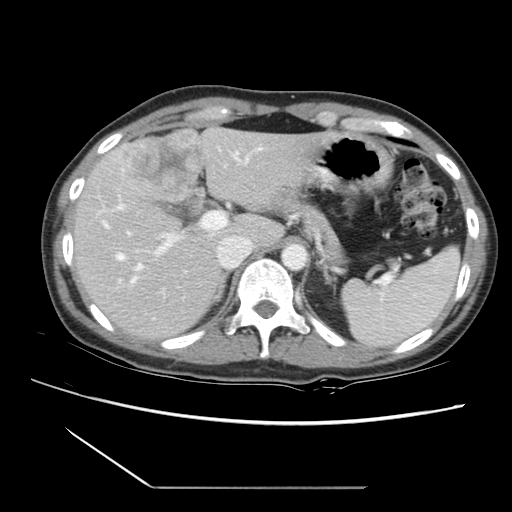

512x512; CT

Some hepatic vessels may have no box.
{"partial": true, "liver_tumor": ["(129, 130, 201, 194)"], "hepatic_vessel": {"n_total": 19, "boxes": ["(126, 161, 130, 166)", "(116, 251, 125, 260)", "(161, 290, 164, 294)", "(135, 264, 143, 270)", "(121, 168, 124, 178)", "(136, 233, 180, 256)", "(102, 221, 108, 228)", "(203, 213, 224, 229)", "(111, 152, 122, 163)", "(230, 151, 250, 164)", "(96, 196, 101, 201)", "(131, 276, 138, 284)", "(127, 232, 130, 235)", "(253, 146, 263, 151)", "(97, 196, 125, 216)"]}}